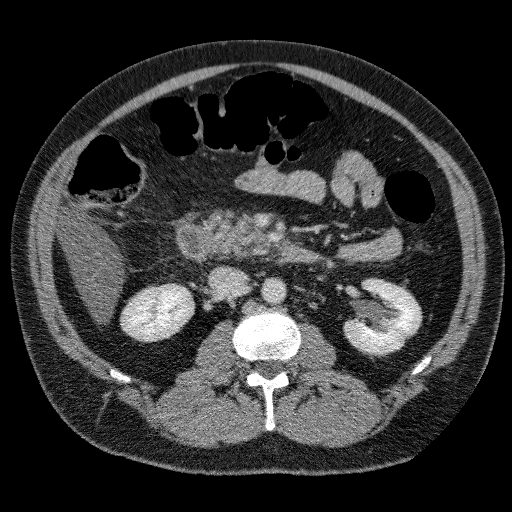 Computed tomography
{
  "kidney": [
    "[x1=345, y1=280, x2=420, y2=352]",
    "[x1=122, y1=285, x2=191, y2=339]"
  ],
  "liver": [
    "[x1=57, y1=208, x2=122, y2=321]"
  ]
}